Computed tomography | Slice 251/304 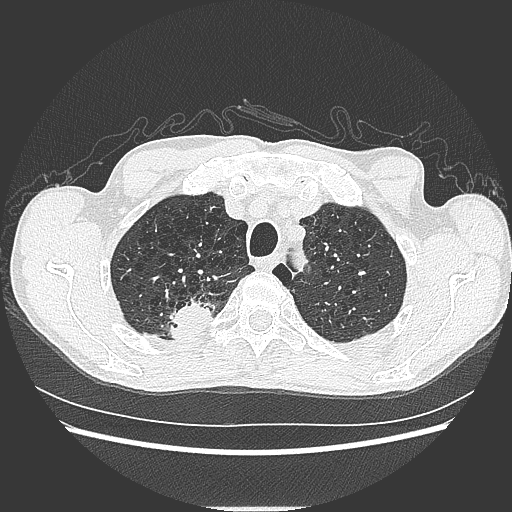

Lung tumor = (left=158, top=289, right=225, bottom=340).